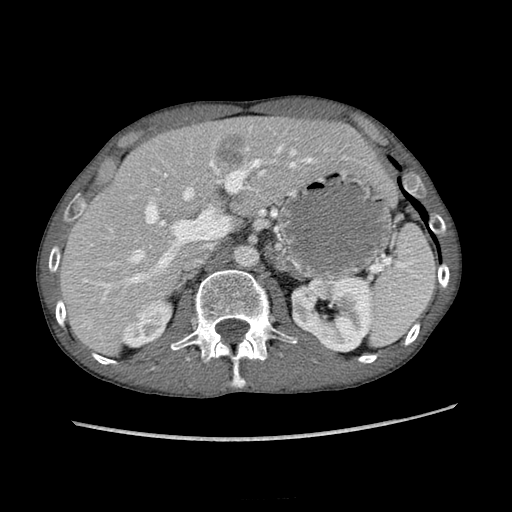

512x512 px; Computed tomography

Liver at [x1=57, y1=118, x2=378, y2=353].
Hepatic lesion at [x1=214, y1=135, x2=245, y2=167].
Kidney at [x1=123, y1=301, x2=171, y2=345], [x1=292, y1=278, x2=372, y2=350].